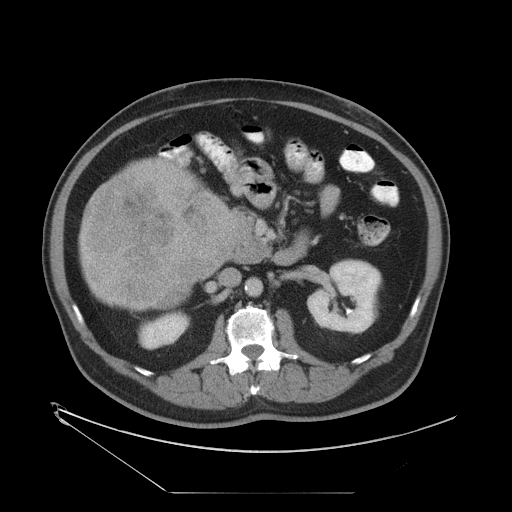 Image size 512x512. CT scan slice. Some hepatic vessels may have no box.
Liver tumor: bounding box l=84, t=159, r=249, b=309.